240x240 px; Slice 76/155; Field of view 240 mm wide, 1.00 mm slice spacing
FLAIR MR image.
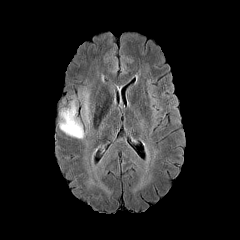
T1-weighted MR.
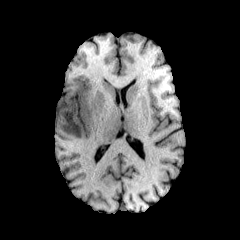
Post-contrast T1-weighted MR.
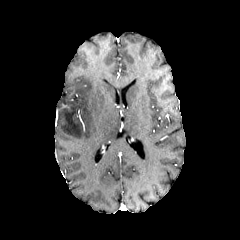
T2-weighted MRI.
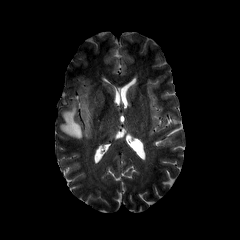
2 edema regions are located at region(77, 88, 90, 128); region(58, 101, 83, 139).